Slice 44/131 | CT slice | 512x512 px 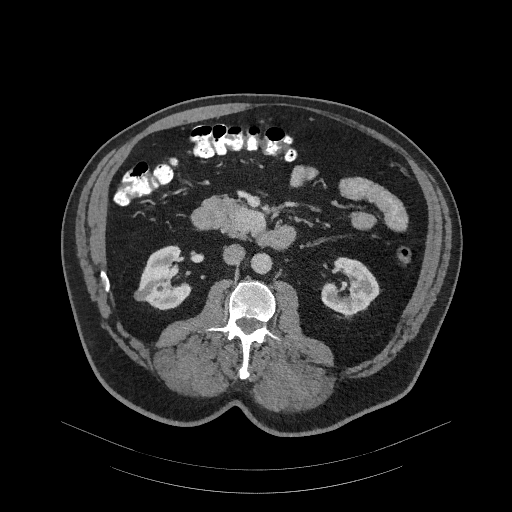

The pancreas lies within (x1=205, y1=196, x2=256, y2=238). The pancreatic tumor is bounded by (x1=235, y1=208, x2=265, y2=234).